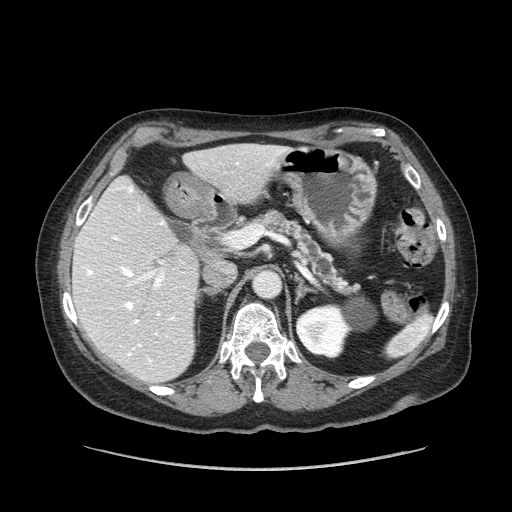
CT scan slice; Image size 512x512

Annotated regions:
- pancreatic tumor: x1=263, y1=211, x2=282, y2=225
- pancreas: x1=254, y1=214, x2=361, y2=297